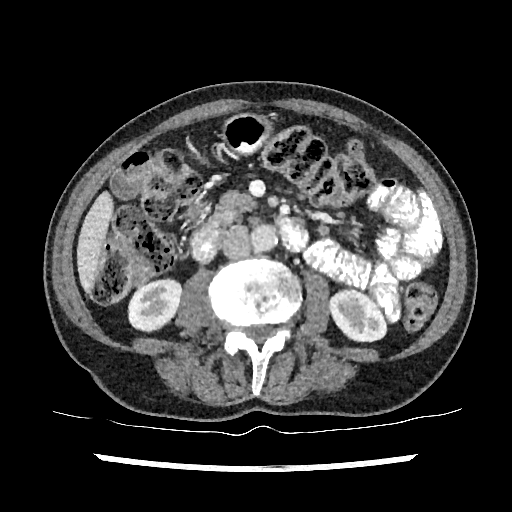

Abdomen, CT

Kidney = x1=129 y1=281 x2=180 y2=329, x1=330 y1=291 x2=385 y2=340.
Liver = x1=78 y1=192 x2=111 y2=290.